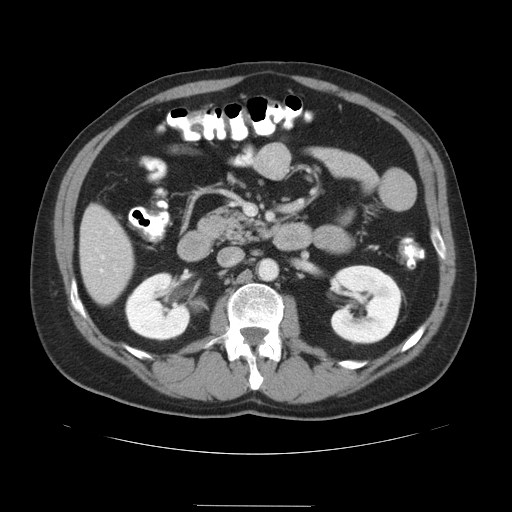
CT image
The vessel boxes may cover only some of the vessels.
6 hepatic vessel regions are located at (left=90, top=258, right=91, bottom=260), (left=102, top=256, right=103, bottom=259), (left=100, top=270, right=102, bottom=272), (left=114, top=267, right=117, bottom=272), (left=96, top=250, right=97, bottom=251), (left=110, top=228, right=115, bottom=233).